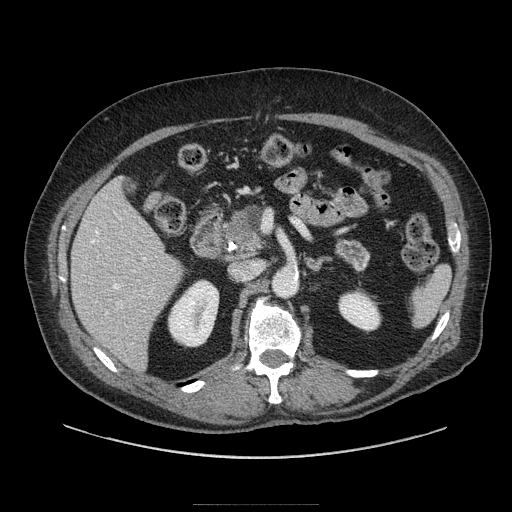

512x512 px | CT slice
Pancreas = bbox=[231, 208, 261, 250]; bbox=[335, 240, 369, 270].
Pancreatic tumor = bbox=[228, 214, 248, 236].